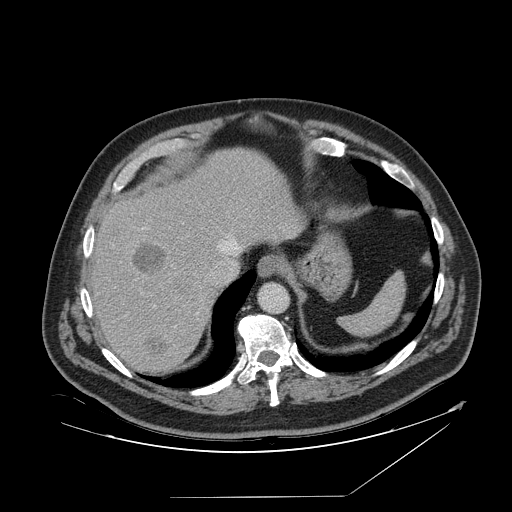

Abdomen; Computed tomography

The spleen is located at x1=339, y1=273, x2=405, y2=335.